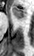

MRI slice. Hippocampus.
Anterior hippocampus: bounding box box(12, 6, 25, 19).